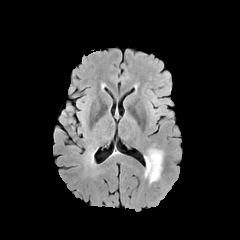
FLAIR MR image.
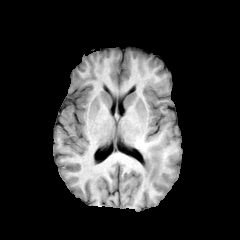
T1-weighted MR.
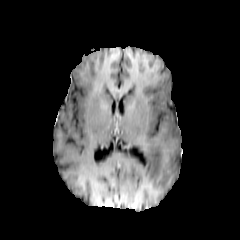
Post-contrast T1-weighted MR.
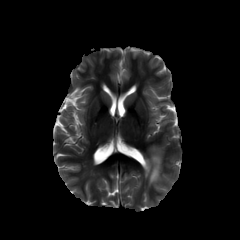
T2-weighted magnetic resonance.
Head
The edema is located at rect(144, 147, 163, 183).